Field of view 240 mm wide, 1.00 mm slice spacing. Brain. Slice 79/155.
FLAIR MR image.
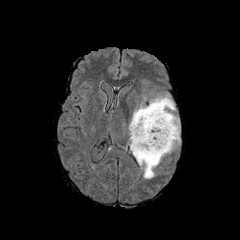
T1-weighted magnetic resonance.
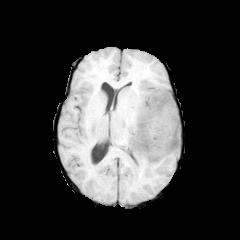
Post-contrast T1-weighted MR image.
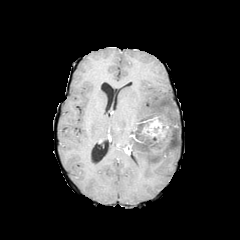
T2-weighted MR image.
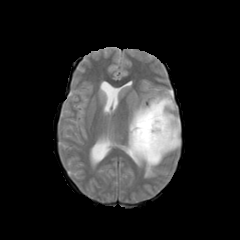
The non-enhancing tumor core appears at (x1=128, y1=113, x2=171, y2=154). The edema is bounded by (x1=128, y1=92, x2=180, y2=178). 2 enhancing tumor regions are located at (x1=142, y1=116, x2=169, y2=142), (x1=129, y1=123, x2=138, y2=140).